Liver | CT
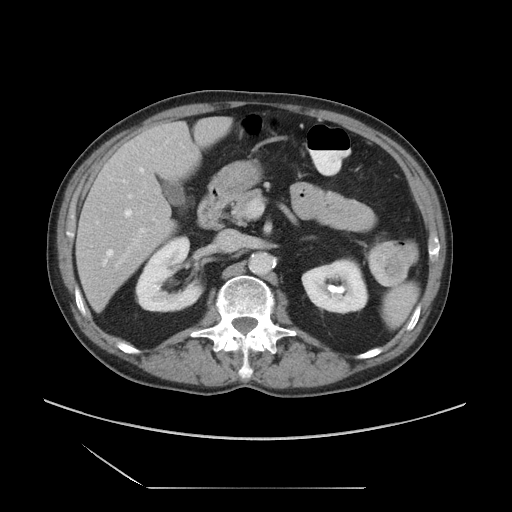

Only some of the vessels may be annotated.
hepatic vessel: bbox=[139, 228, 144, 232]; bbox=[125, 209, 131, 216]; bbox=[96, 221, 98, 223]; bbox=[128, 195, 131, 196]; bbox=[153, 217, 157, 221]; bbox=[139, 168, 143, 172]; bbox=[103, 249, 112, 265]; bbox=[116, 258, 123, 265]